38x52 px. MRI slice. Slice index 17.

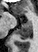

The anterior hippocampus lies within <bbox>27, 20, 30, 22</bbox>. The posterior hippocampus lies within <bbox>17, 23, 31, 40</bbox>.